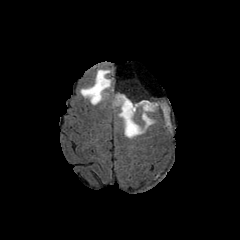
FLAIR MRI.
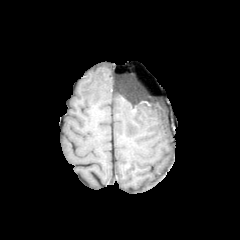
T1-weighted MR.
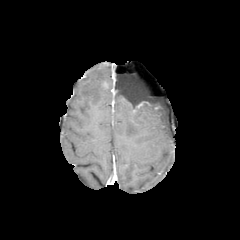
Same slice, post-contrast T1-weighted magnetic resonance.
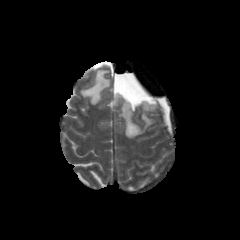
T2-weighted MRI.
Brain. 240x240.
edema: box(80, 62, 168, 138) | non-enhancing tumor core: box(114, 92, 164, 105)